Field of view 700 mm wide, 3.27 mm slice spacing. Computed tomography. 512x512.
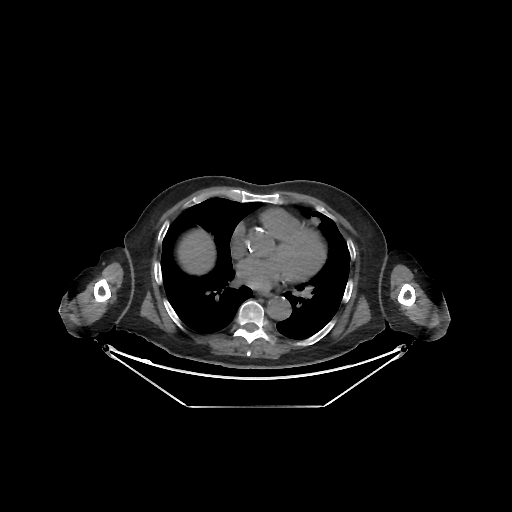
2 lung regions are bounded by 276,204,350,339; 160,197,262,334. 9 bone regions are located at 154,263,161,282; 94,279,110,302; 297,322,333,344; 242,191,278,202; 234,301,269,343; 164,301,180,326; 158,222,168,239; 343,281,352,301; 398,284,415,307. The liver lies within 179,231,213,272.